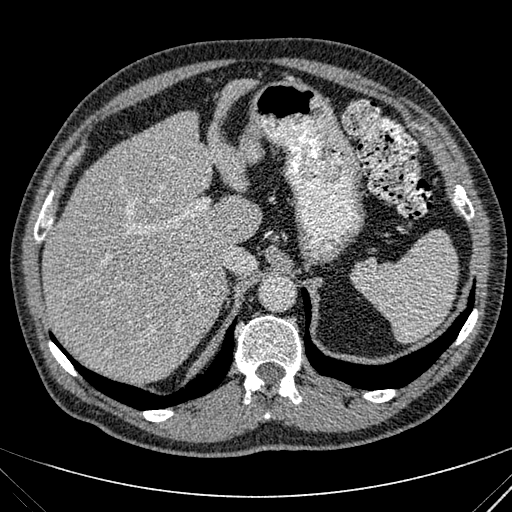
CT slice
Liver: bounding box <box>214,79,257,122</box>, <box>44,111,260,380</box>.